FLAIR MRI.
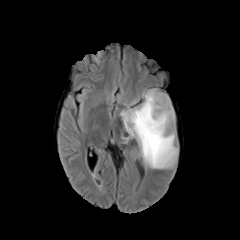
T1-weighted MR image.
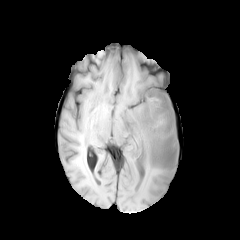
Post-contrast T1-weighted magnetic resonance.
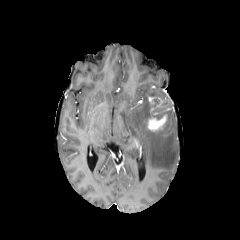
T2-weighted MRI.
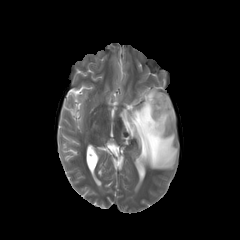
Brain.
<segmentation>
  <non-enhancing_tumor_core>x1=145, y1=88, x2=174, y2=132</non-enhancing_tumor_core>
  <enhancing_tumor>x1=148, y1=115, x2=166, y2=130</enhancing_tumor>
  <edema>x1=116, y1=87, x2=178, y2=172</edema>
</segmentation>